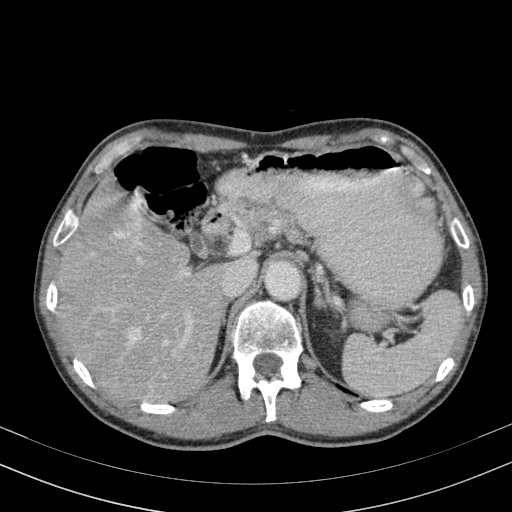

CT slice.

liver: 58:175:258:407